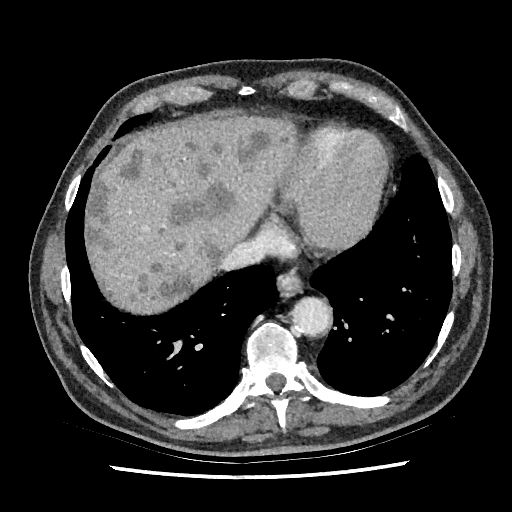 CT slice
- liver: 89,114,295,312
- focal liver lesion: 235,131,271,171; 210,141,222,157; 199,241,221,272; 166,181,238,228; 136,273,149,292; 185,139,200,150; 87,178,116,254; 149,260,166,273; 130,292,138,302; 158,271,194,301; 153,153,162,163; 118,150,144,181; 174,241,185,251; 195,159,209,178; 280,133,288,142